FLAIR magnetic resonance.
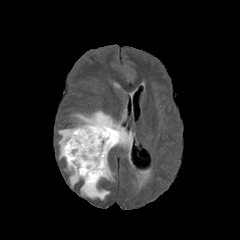
T1-weighted MR image.
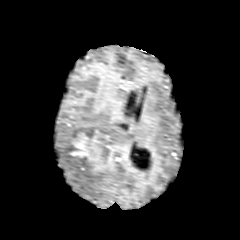
Post-contrast T1-weighted magnetic resonance.
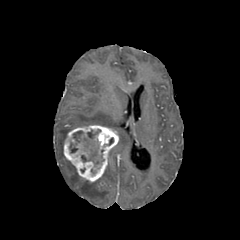
T2-weighted MR.
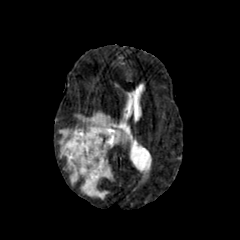
Head.
Non-enhancing tumor core = box(74, 131, 81, 140).
Enhancing tumor = box(62, 124, 119, 182).
Edema = box(65, 162, 78, 186); box(74, 111, 132, 147); box(81, 179, 109, 199); box(58, 128, 71, 158); box(102, 166, 114, 180).